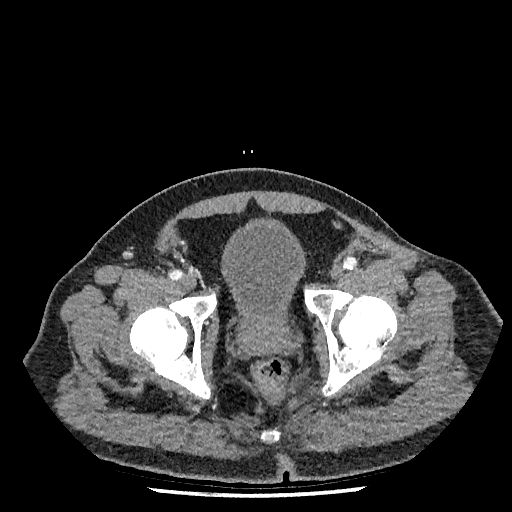 CT image

Urinary bladder: bounding box bbox(220, 222, 306, 323).